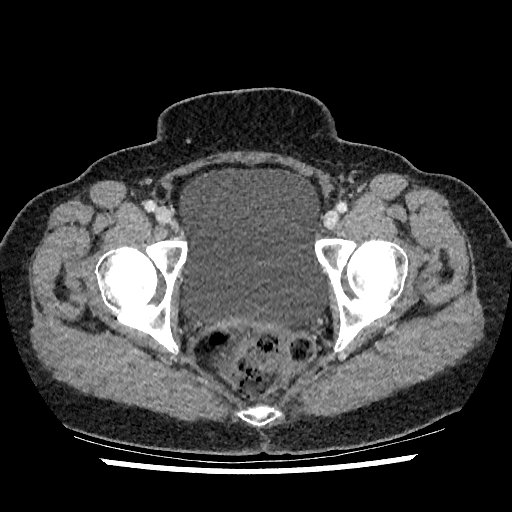
Image size 512x512; CT slice

Urinary bladder: (180,168,329,330).